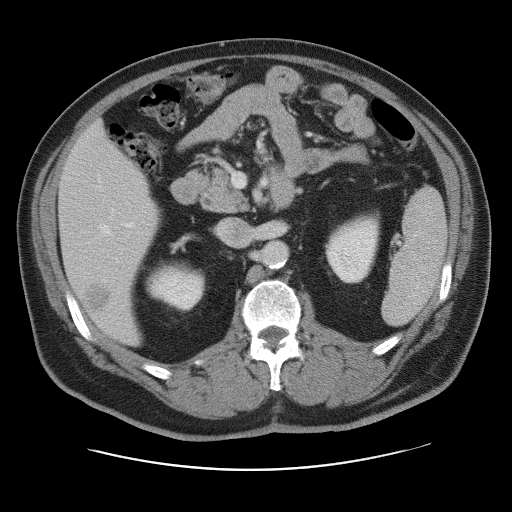
CT scan slice
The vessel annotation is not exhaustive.
Liver tumor — bbox=[80, 282, 112, 313].
Hepatic vessel — bbox=[121, 222, 134, 227]; bbox=[93, 184, 100, 187]; bbox=[232, 174, 244, 187]; bbox=[99, 224, 110, 234].